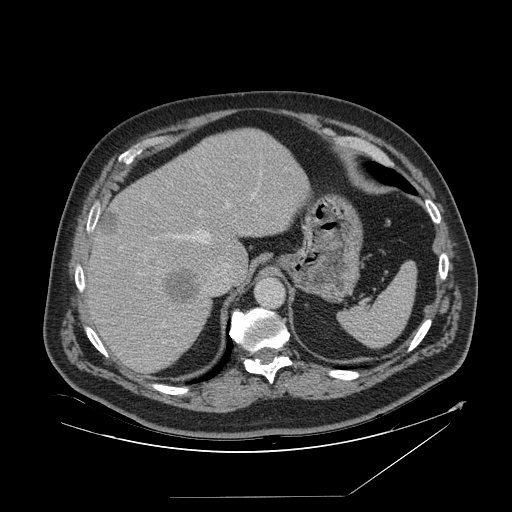
CT image.

Spleen at 336 264 416 347.